Head
FLAIR MRI.
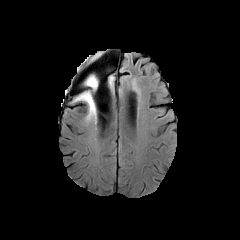
T1-weighted MR.
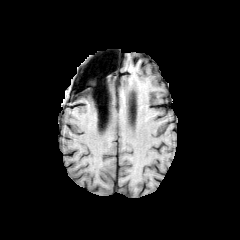
Post-contrast T1-weighted MR.
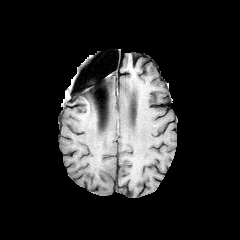
T2-weighted MRI.
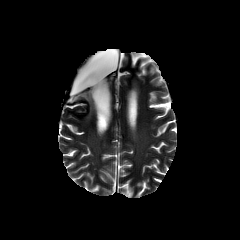
<segmentation>
  <edema>bbox=[72, 74, 99, 120]</edema>
</segmentation>